Image width 700 mm, CT scan slice, Brain 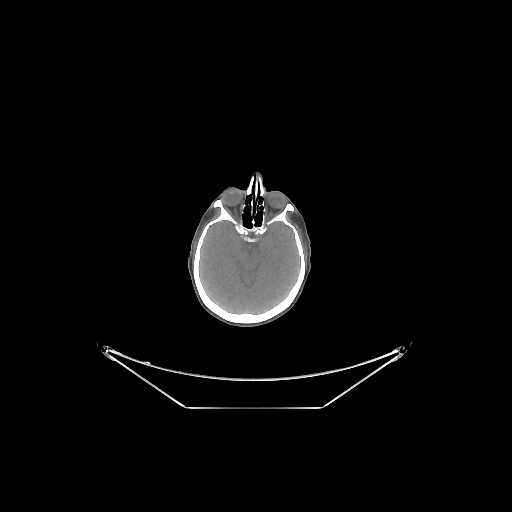 Bone: bounding box [193, 200, 304, 323], [246, 180, 252, 194].
Brain: bounding box [199, 220, 300, 314].